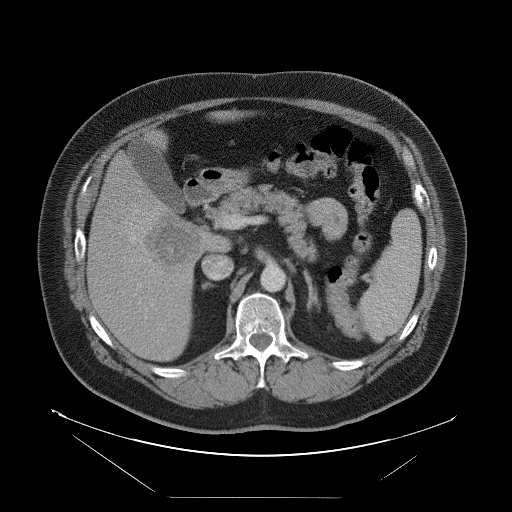

Computed tomography; Image size 512x512
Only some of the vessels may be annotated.
<segmentation>
  <hepatic_vessel><box>135,225,137,227</box>, <box>135,257,141,260</box>, <box>129,232,135,242</box>, <box>143,230,144,232</box>, <box>138,301,140,304</box>, <box>155,218,157,219</box>, <box>137,282,141,286</box>, <box>149,259,151,261</box>, <box>149,269,152,273</box></hepatic_vessel>
  <liver_tumor><box>148,214,198,270</box></liver_tumor>
</segmentation>